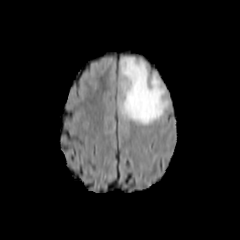
FLAIR magnetic resonance.
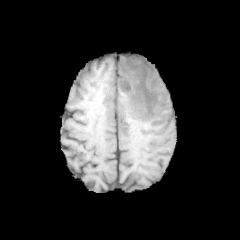
T1-weighted MR image.
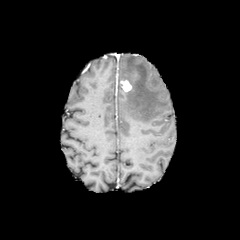
Post-contrast T1-weighted MR image.
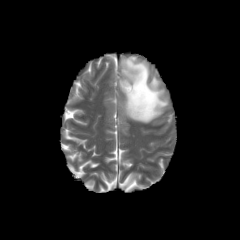
T2-weighted magnetic resonance.
Image size 240x240 | Brain
<segmentation>
  <edema>120,57,168,125</edema>
  <non-enhancing_tumor_core>125,68,137,75</non-enhancing_tumor_core>
  <enhancing_tumor>120,79,131,91</enhancing_tumor>
</segmentation>